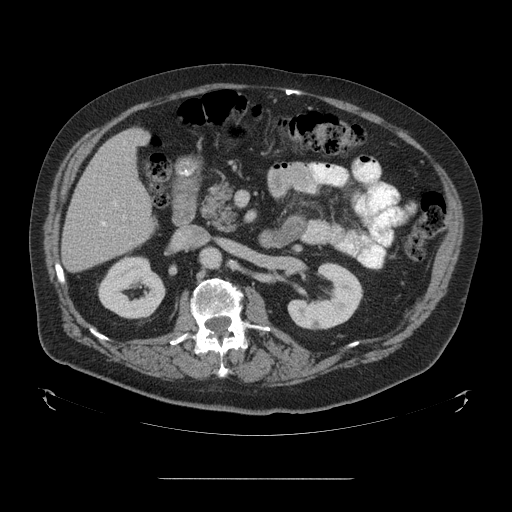
Abdomen | Computed tomography

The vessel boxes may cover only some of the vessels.
{
  "hepatic_vessel": [
    "(left=100, top=219, right=106, bottom=226)",
    "(left=119, top=226, right=123, bottom=230)",
    "(left=122, top=215, right=126, bottom=219)",
    "(left=112, top=200, right=117, bottom=207)",
    "(left=123, top=140, right=125, bottom=145)"
  ]
}